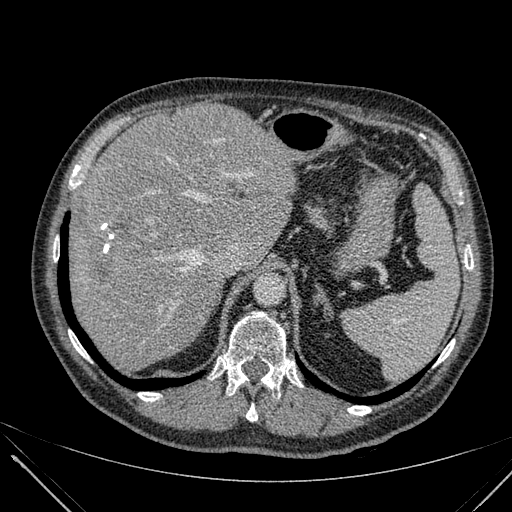

CT scan slice | Abdomen
{
  "liver": [
    "l=70, t=104, r=296, b=370"
  ],
  "liver_lesion": [
    "l=78, t=206, r=83, b=218",
    "l=116, t=214, r=133, b=237",
    "l=94, t=258, r=111, b=280"
  ]
}